Liver, Image width 396 mm, CT scan slice

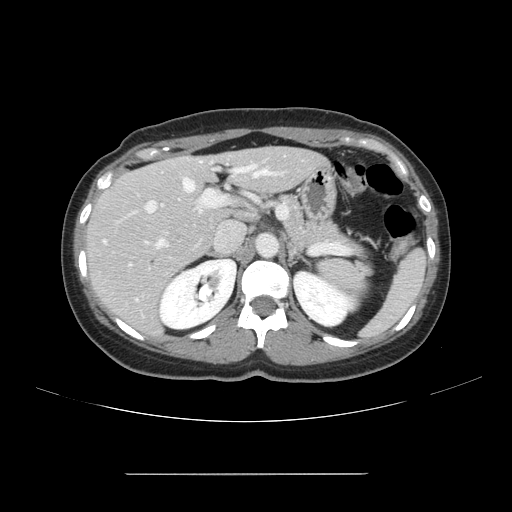 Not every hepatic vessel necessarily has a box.
Hepatic vessel = bbox(183, 178, 194, 191); bbox(235, 165, 274, 176); bbox(146, 201, 155, 212); bbox(199, 210, 200, 212); bbox(103, 240, 106, 242); bbox(136, 299, 137, 300); bbox(156, 240, 166, 245).